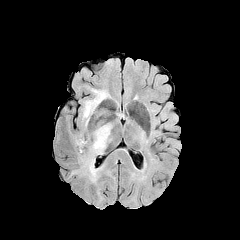
FLAIR MR.
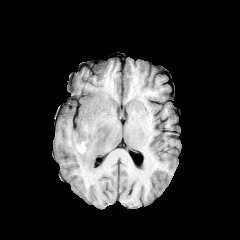
T1-weighted MR.
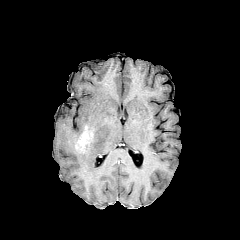
Same slice, post-contrast T1-weighted magnetic resonance.
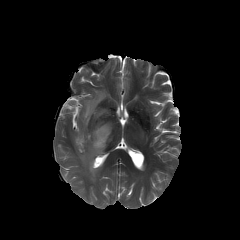
Same slice, T2-weighted MRI.
Brain | 240x240
<segmentation>
  <enhancing_tumor>[75, 132, 91, 153]</enhancing_tumor>
  <edema>[81, 88, 111, 126], [81, 123, 112, 181]</edema>
</segmentation>